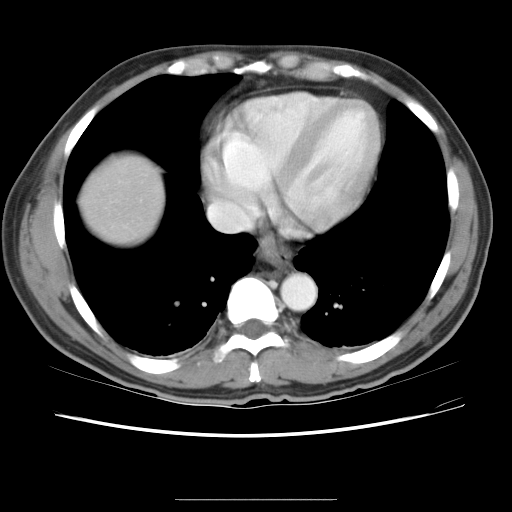 Abdomen | 512x512 px | Computed tomography
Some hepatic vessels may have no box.
The hepatic vessel is located at region(209, 197, 246, 230).